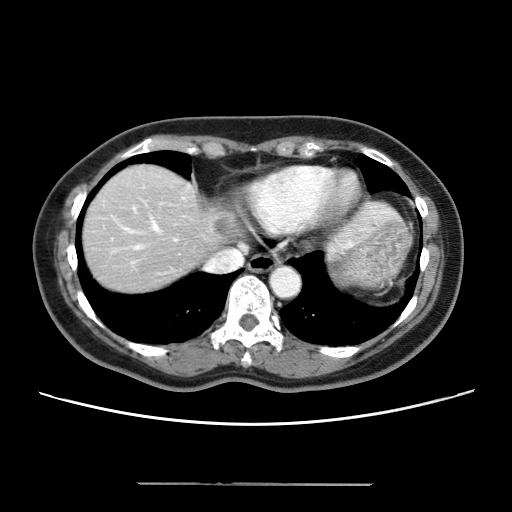

Abdomen, Computed tomography, 512x512
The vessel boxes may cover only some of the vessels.
3 hepatic vessel regions appear at (129, 230, 133, 231), (134, 246, 140, 249), (153, 222, 157, 230). The liver tumor is at (217, 216, 228, 237).